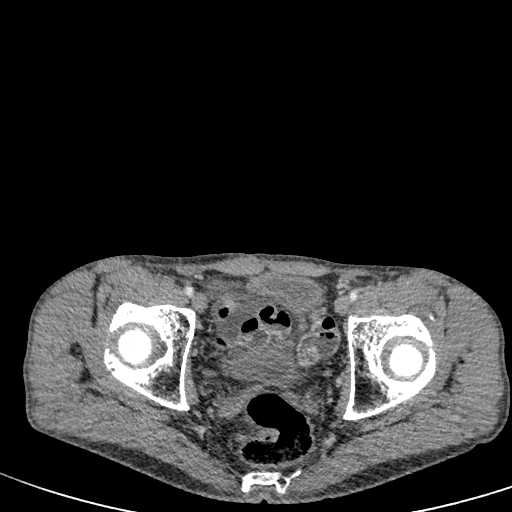 CT; Image size 512x512
Urinary bladder = [x1=250, y1=271, x2=323, y2=390], [x1=218, y1=344, x2=254, y2=384].